CT 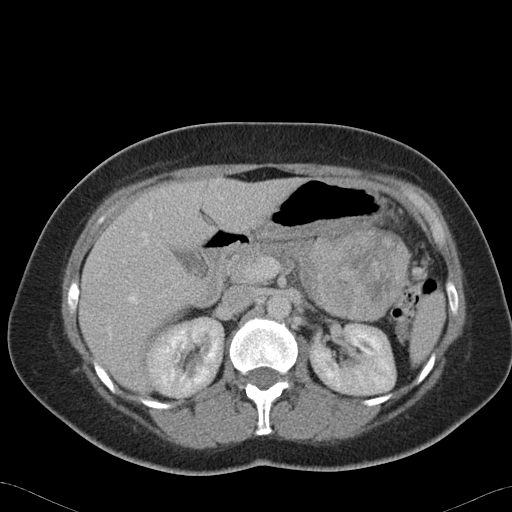 The pancreas is at x1=223, y1=235, x2=342, y2=279. The pancreatic tumor lies within x1=300, y1=228, x2=409, y2=321.